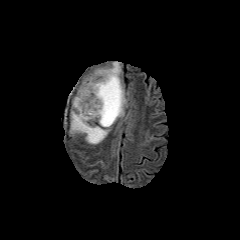
FLAIR MRI.
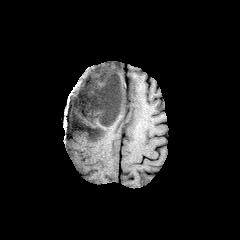
T1-weighted MR image of the same slice.
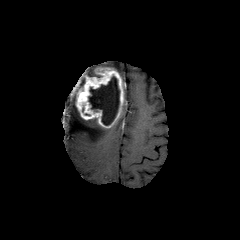
Post-contrast T1-weighted magnetic resonance of the same slice.
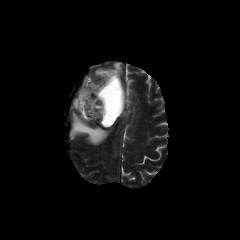
T2-weighted magnetic resonance.
Head
non-enhancing tumor core: region(89, 77, 119, 125) | enhancing tumor: region(74, 66, 128, 128) | edema: region(120, 88, 130, 117); region(69, 97, 111, 144); region(112, 61, 122, 76)